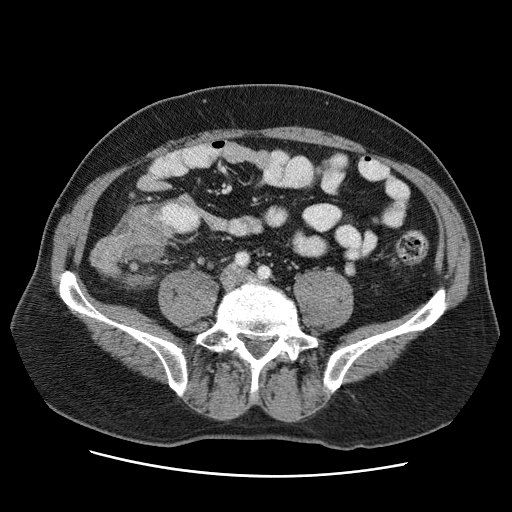

CT image. 512x512 px. Segmented structures:
- colon tumor: 89 205 172 277